Computed tomography. Abdomen. 512x512.
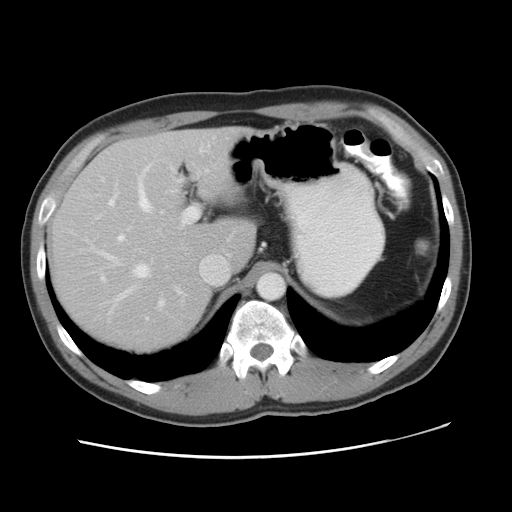
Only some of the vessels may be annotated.
15 hepatic vessel regions appear at box(201, 266, 201, 272); box(175, 288, 180, 291); box(177, 179, 179, 180); box(181, 218, 186, 224); box(132, 263, 150, 277); box(219, 256, 224, 260); box(111, 287, 133, 308); box(143, 163, 150, 173); box(97, 250, 118, 264); box(117, 233, 124, 241); box(137, 174, 152, 212); box(100, 276, 104, 280); box(108, 194, 116, 205); box(199, 149, 204, 152); box(158, 299, 163, 307).